240x240. Slice index 69. Field of view 240 mm wide, 1.00 mm slice spacing.
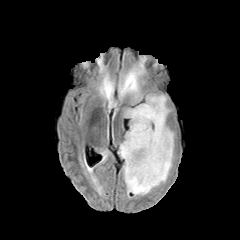
FLAIR MR.
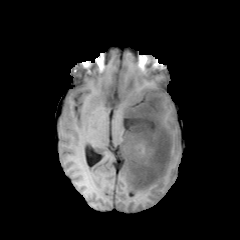
T1-weighted magnetic resonance.
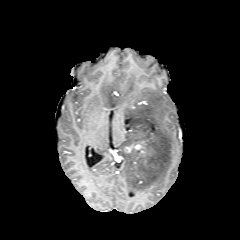
Post-contrast T1-weighted MR image.
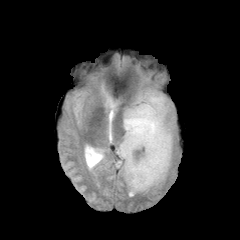
T2-weighted MRI of the same slice.
<segmentation>
  <edema>[120,134,145,145], [122,64,174,195], [132,146,149,162], [101,85,117,108], [119,151,131,197]</edema>
  <non-enhancing_tumor_core>[124,96,171,193], [118,140,133,153]</non-enhancing_tumor_core>
  <enhancing_tumor>[124,143,142,152]</enhancing_tumor>
</segmentation>